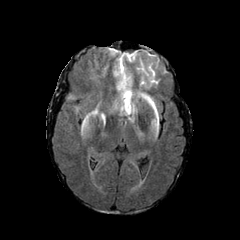
FLAIR MR image.
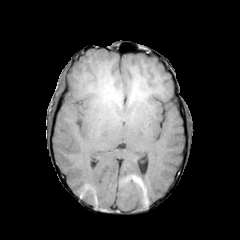
T1-weighted MRI.
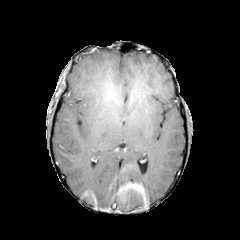
Same slice, post-contrast T1-weighted MR.
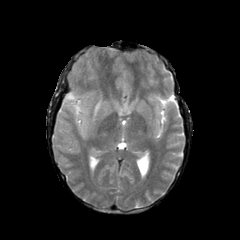
Same slice, T2-weighted MRI.
Image size 240x240, Brain
2 edema regions are located at (88, 104, 98, 117), (67, 93, 76, 101).